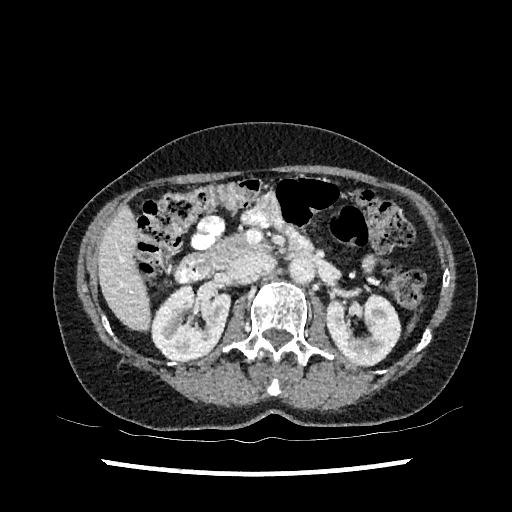 Computed tomography | 512x512
Liver — bbox(99, 207, 149, 330).
Kidney — bbox(152, 282, 229, 360); bbox(327, 296, 400, 364).